CT image 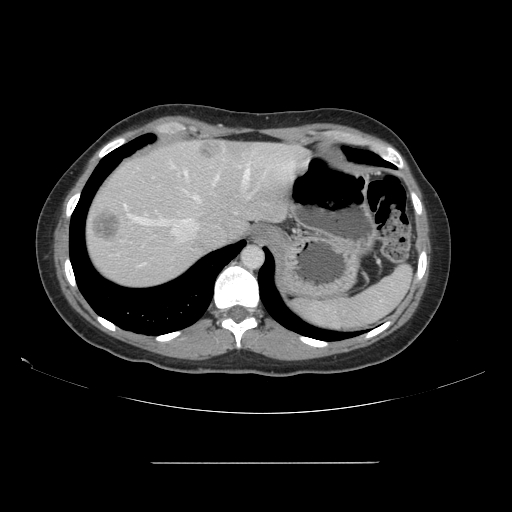 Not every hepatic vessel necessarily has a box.
hepatic_vessel:
  - (127, 213, 197, 235)
  - (179, 236, 188, 241)
  - (155, 210, 157, 212)
  - (247, 196, 249, 197)
  - (212, 173, 219, 184)
  - (192, 195, 200, 201)
  - (137, 264, 144, 266)
  - (178, 170, 187, 176)
  - (243, 161, 251, 187)
  - (124, 205, 126, 209)
  - (115, 254, 118, 255)
  - (170, 161, 176, 168)
  - (239, 165, 242, 167)
liver_tumor:
  - (93, 213, 120, 242)
  - (200, 144, 223, 159)